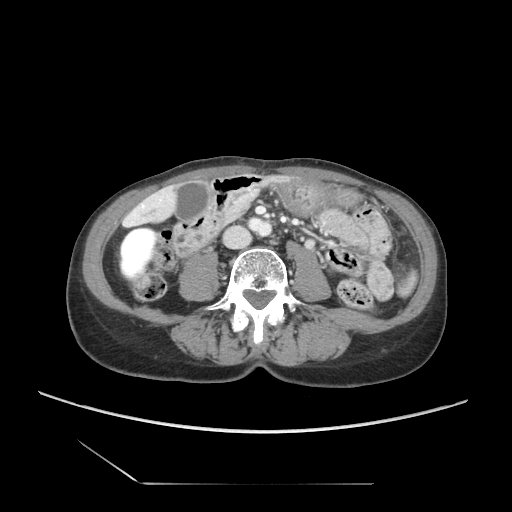

CT
The pancreas is bounded by <box>227,193,255,220</box>.